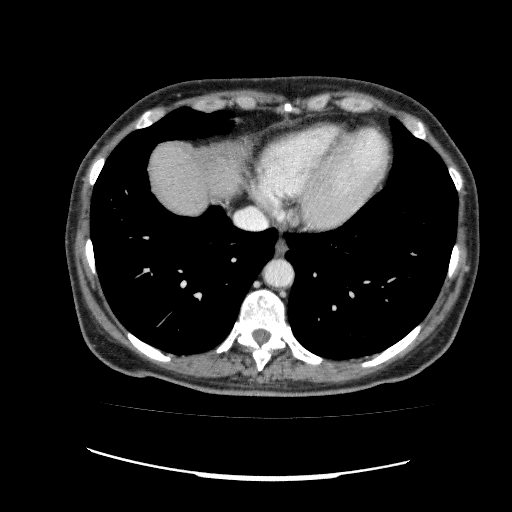 Abdomen | CT | Image size 512x512

The liver is bounded by region(148, 141, 245, 216).